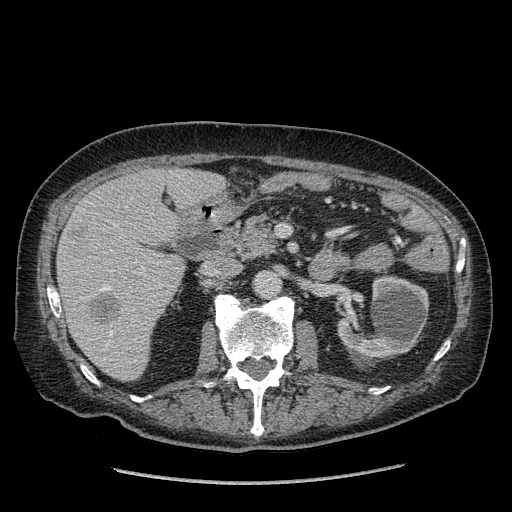
Computed tomography; 512x512 px

liver_lesion:
  - x1=90 y1=291 x2=120 y2=324
liver:
  - x1=57 y1=168 x2=226 y2=380
kidney:
  - x1=338 y1=307 x2=419 y2=357
  - x1=372 y1=276 x2=428 y2=311